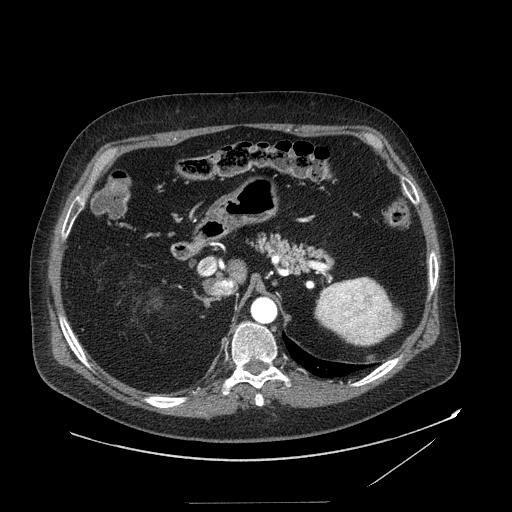 Abdomen. CT scan slice.
pancreas: 245:231:334:275